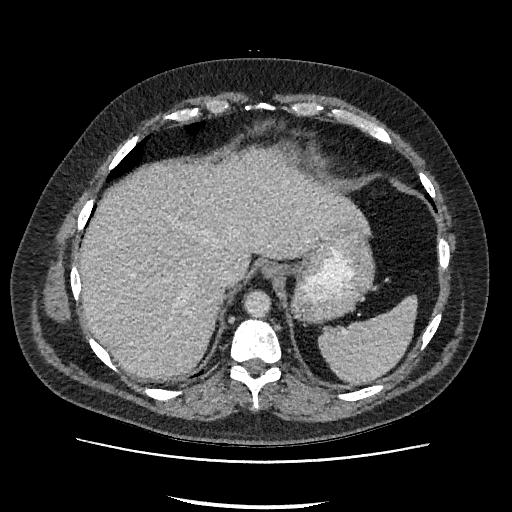 CT slice; Abdomen

Liver — (x1=80, y1=152, x2=369, y2=378).